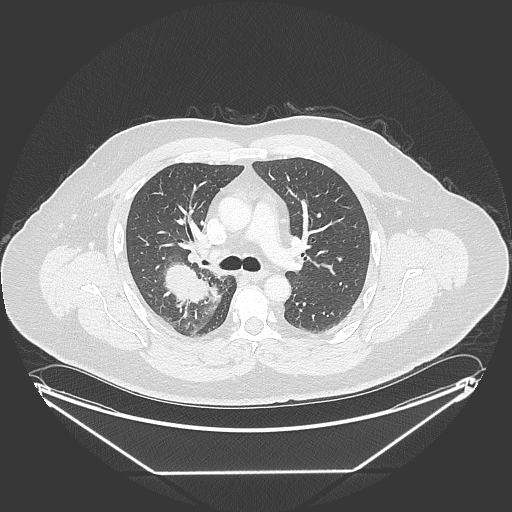
512x512 px. CT scan slice. Lung tumor: bounding box 162, 256, 232, 314.